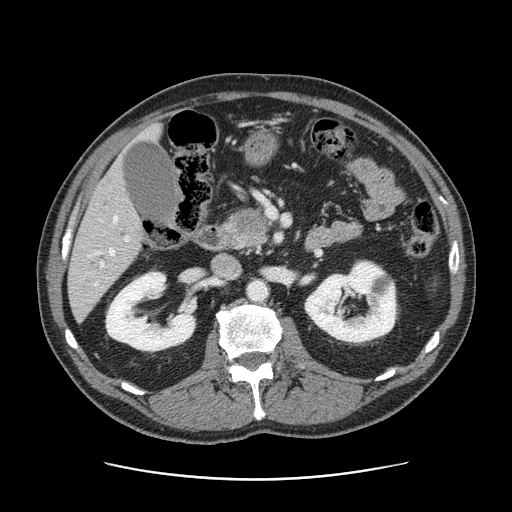

CT, 512x512 px, Abdomen
Pancreatic tumor at 232:209:266:237.
Pancreas at 223:208:269:248.